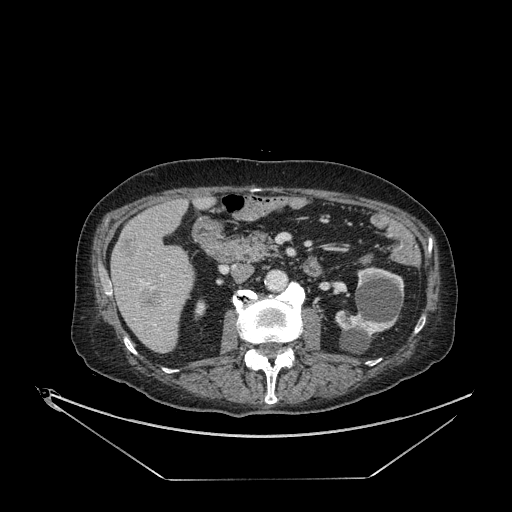
CT slice
4 kidney regions appear at <box>335,311,395,335</box>, <box>196,303,204,314</box>, <box>321,282,346,293</box>, <box>358,268,403,292</box>. 2 hepatic lesion regions are bounded by <box>120,238,136,257</box>, <box>140,290,161,313</box>. The liver is located at <box>111,200,191,353</box>.